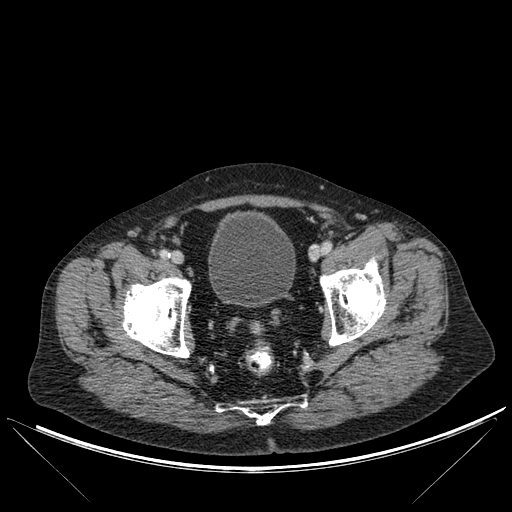

Lower abdomen; CT slice
Annotated regions:
- urinary bladder: 208 210 295 307
- bone: 122 277 190 357, 216 400 284 424, 320 257 385 345, 286 401 307 407